Slice 39/155.
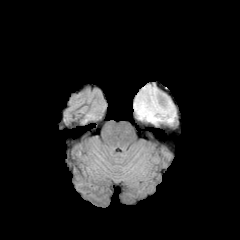
FLAIR magnetic resonance.
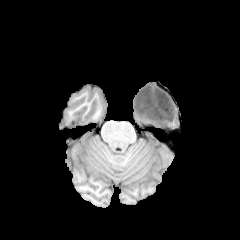
Same slice, T1-weighted MR.
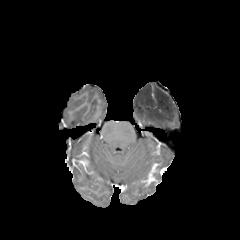
Same slice, post-contrast T1-weighted MR.
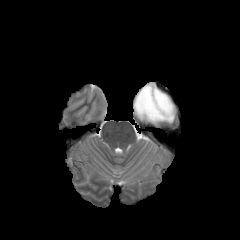
T2-weighted MR.
- non-enhancing tumor core: rect(134, 84, 173, 122)
- edema: rect(134, 102, 176, 125)